CT slice; Abdomen; Field of view 338 mm wide, 1.20 mm slice spacing 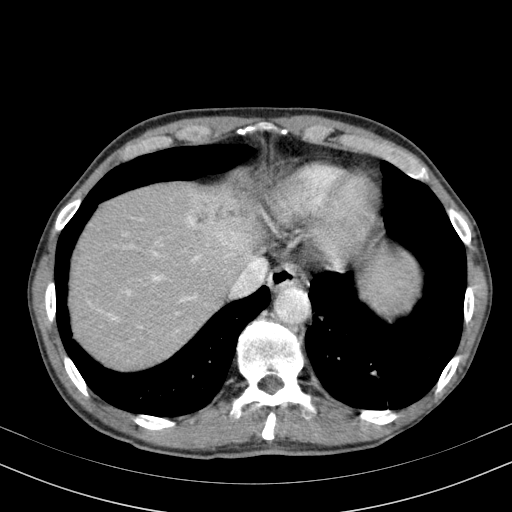

Liver: 68,169,268,369.